Slice 20 of 155 | Brain | Image size 240x240 | Image width 240 mm
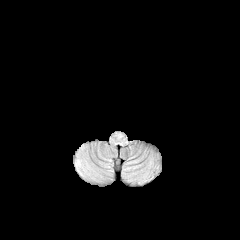
FLAIR MRI.
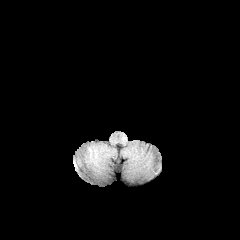
Same slice, T1-weighted MR.
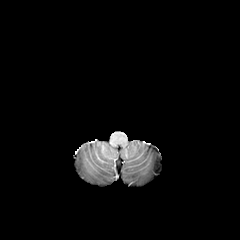
Post-contrast T1-weighted MR of the same slice.
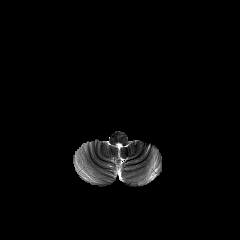
T2-weighted MRI of the same slice.
The edema appears at bbox=[79, 158, 95, 179].